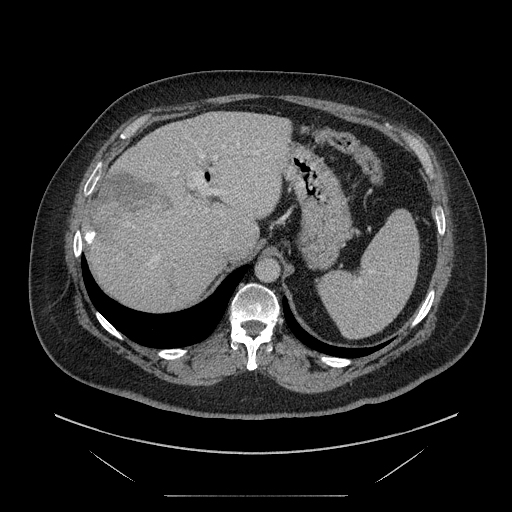 Image size 512x512, Computed tomography
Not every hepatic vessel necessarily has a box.
Liver tumor = rect(98, 171, 170, 211).
Hepatic vessel = rect(223, 144, 224, 147); rect(190, 171, 227, 194); rect(213, 155, 217, 158); rect(187, 196, 190, 201); rect(192, 211, 194, 213).